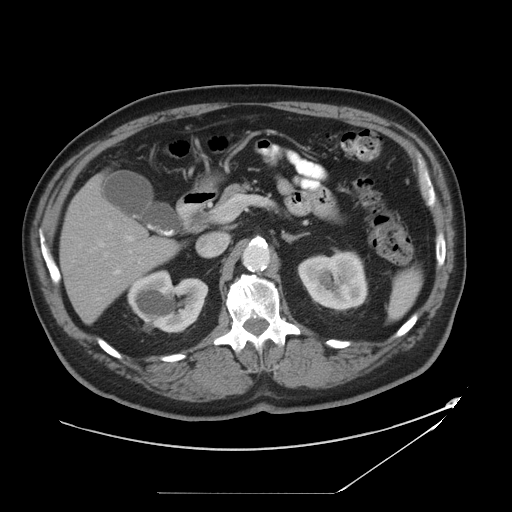 512x512, CT
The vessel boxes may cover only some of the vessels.
7 hepatic vessel regions appear at (98,242,104,246), (92,298,101,299), (104,253,108,256), (138,258,144,265), (112,270,120,274), (159,250,165,252), (119,235,133,241).